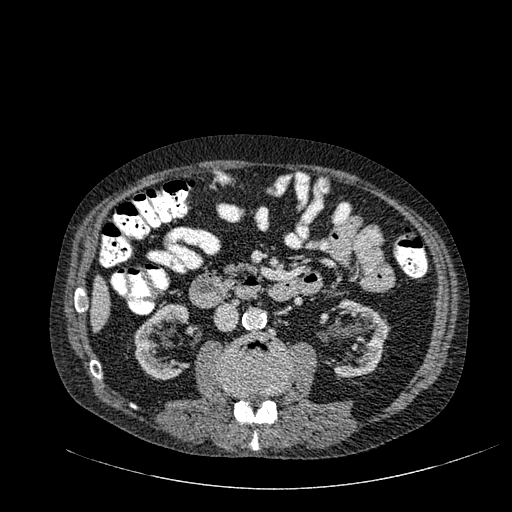 CT image.
4 kidney regions are bounded by {"x1": 134, "y1": 304, "x2": 189, "y2": 379}, {"x1": 186, "y1": 326, "x2": 197, "y2": 335}, {"x1": 317, "y1": 301, "x2": 390, "y2": 377}, {"x1": 320, "y1": 313, "x2": 328, "y2": 323}. The liver is bounded by {"x1": 92, "y1": 276, "x2": 109, "y2": 331}.